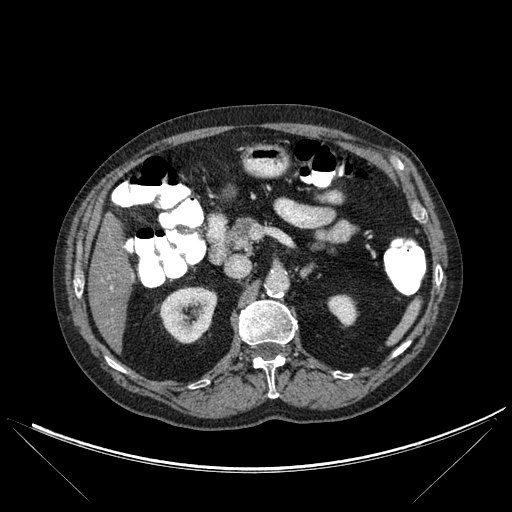 512x512; Liver; CT slice

Annotated regions:
- kidney: bbox=[328, 295, 355, 324]; bbox=[160, 288, 216, 342]
- liver: bbox=[89, 213, 131, 353]
- bone: bbox=[333, 371, 351, 379]; bbox=[74, 280, 82, 296]; bbox=[239, 300, 297, 344]; bbox=[393, 341, 410, 356]; bbox=[435, 265, 442, 284]; bbox=[253, 355, 285, 398]; bbox=[106, 357, 125, 372]; bbox=[190, 380, 209, 388]